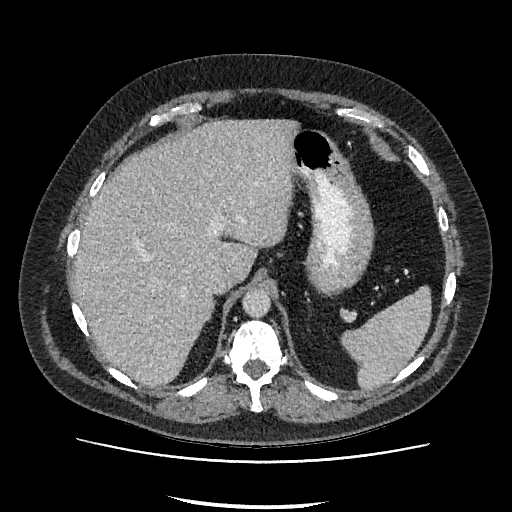 CT scan slice.

{"liver": ["box(76, 119, 296, 385)"]}